Slice 257/333 | 512x512 px | CT scan slice
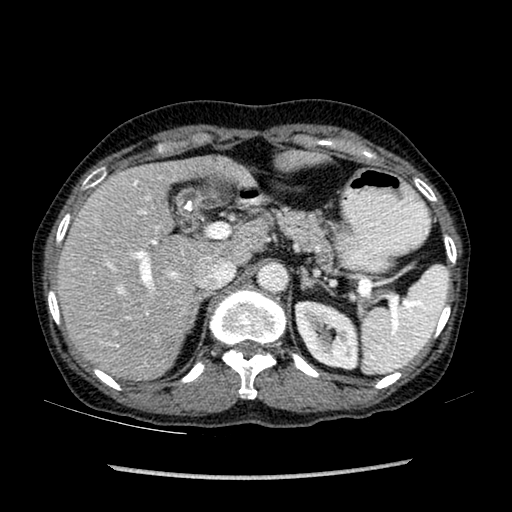 2 liver regions are bounded by <box>278,155,323,169</box>, <box>58,162,267,378</box>. The kidney is at <box>296,302,356,367</box>.